Field of view 240x240 mm | Brain | Slice 104 of 155
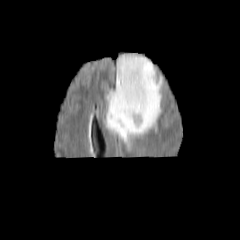
FLAIR magnetic resonance.
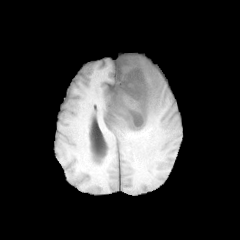
T1-weighted MR image.
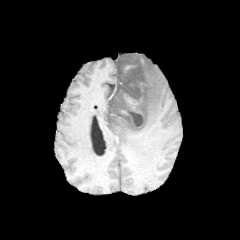
Same slice, post-contrast T1-weighted magnetic resonance.
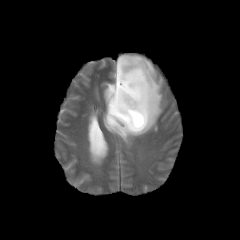
T2-weighted MR image of the same slice.
{
  "non-enhancing_tumor_core": [
    "x1=115, y1=60, x2=146, y2=128"
  ],
  "edema": [
    "x1=104, y1=54, x2=162, y2=140"
  ]
}